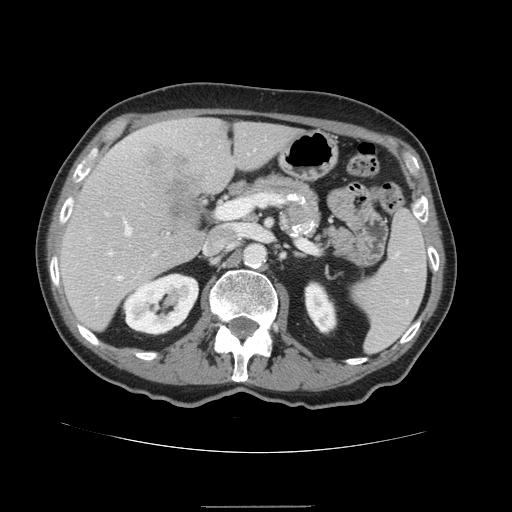

Computed tomography. 512x512 px. The spleen is located at x1=350 y1=209 x2=427 y2=351.